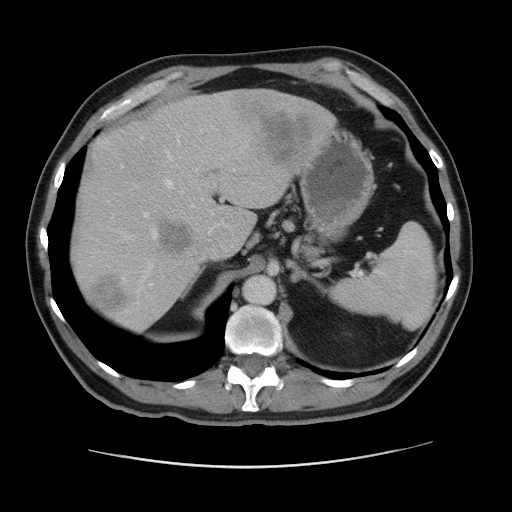

Computed tomography
The liver lies within [71, 89, 332, 330]. 4 focal liver lesion regions are located at [261, 111, 313, 165], [239, 100, 267, 123], [93, 275, 126, 311], [156, 220, 194, 256].